Slice 68/111. Image size 512x512. CT slice. 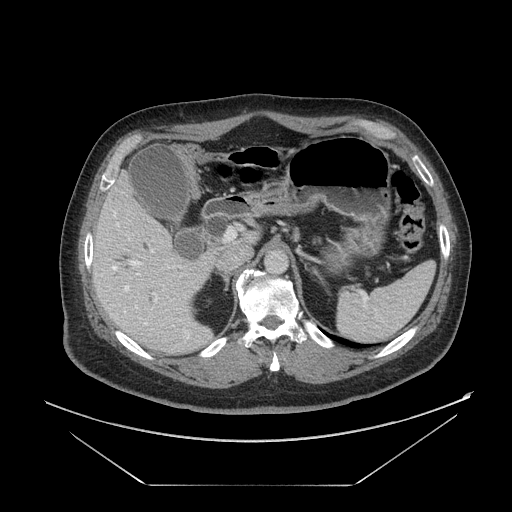

Pancreas = (x1=313, y1=237, x2=321, y2=246).